Head
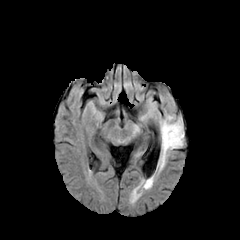
FLAIR magnetic resonance.
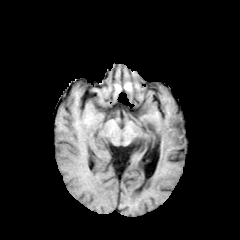
T1-weighted MRI.
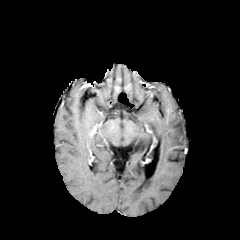
Same slice, post-contrast T1-weighted MR image.
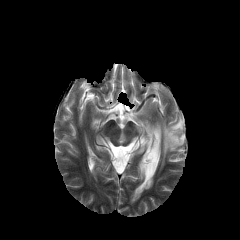
T2-weighted MR of the same slice.
edema:
  - (158,114,183,169)
  - (132,176,154,201)